CT image 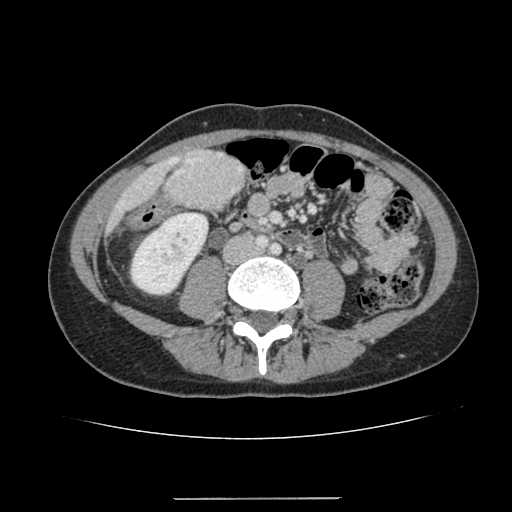

focal_liver_lesion:
  - 165, 150, 246, 210
kidney:
  - 132, 213, 207, 293
liver:
  - 104, 151, 189, 234